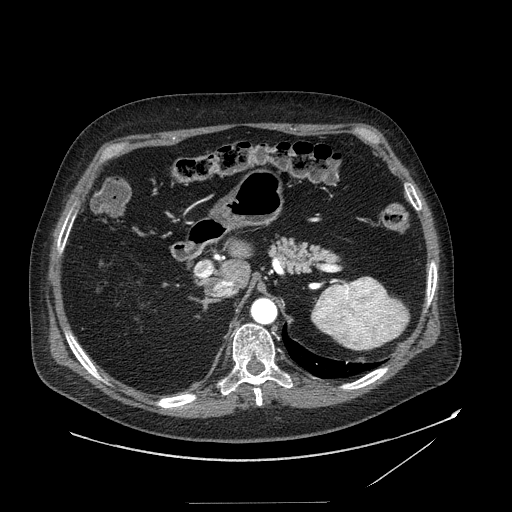 Computed tomography
Findings:
• pancreas: <box>265,236,341,275</box>